Slice 95/122; MR

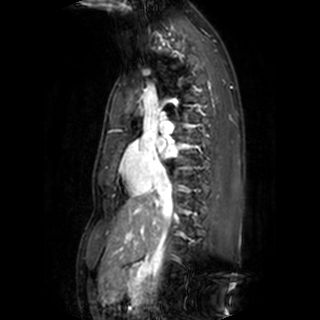

left atrium: x1=156, y1=138, x2=176, y2=157